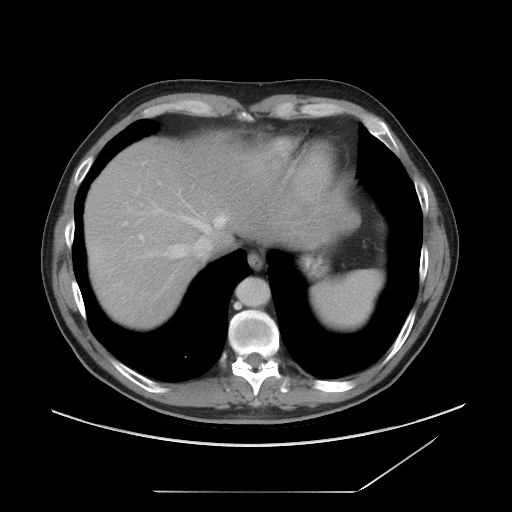

512x512; Abdomen; CT slice
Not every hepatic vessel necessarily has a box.
8 hepatic vessel regions are bounded by 196:214:198:215, 175:246:184:257, 175:269:176:271, 183:216:210:233, 214:216:224:224, 167:272:174:281, 156:210:160:210, 178:189:194:212.